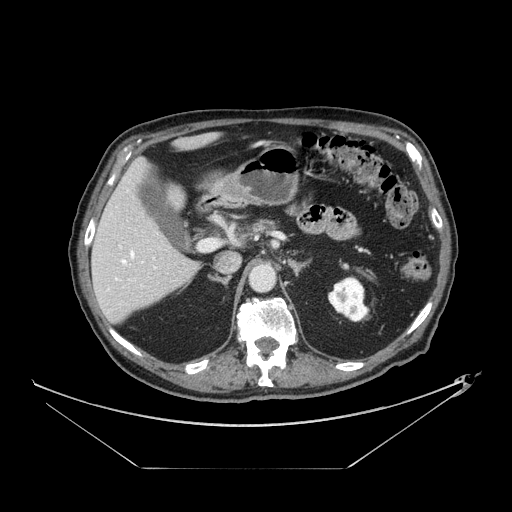 CT image
Pancreas = {"x1": 252, "y1": 220, "x2": 273, "y2": 231}.